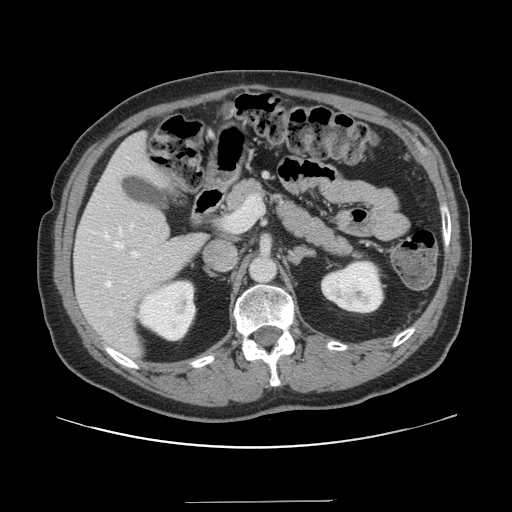

512x512. CT image.

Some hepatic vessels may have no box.
Hepatic vessel = left=120, top=229, right=120, bottom=234; left=115, top=242, right=122, bottom=248; left=105, top=232, right=108, bottom=238; left=105, top=281, right=110, bottom=286; left=226, top=196, right=261, bottom=231; left=131, top=251, right=139, bottom=257.